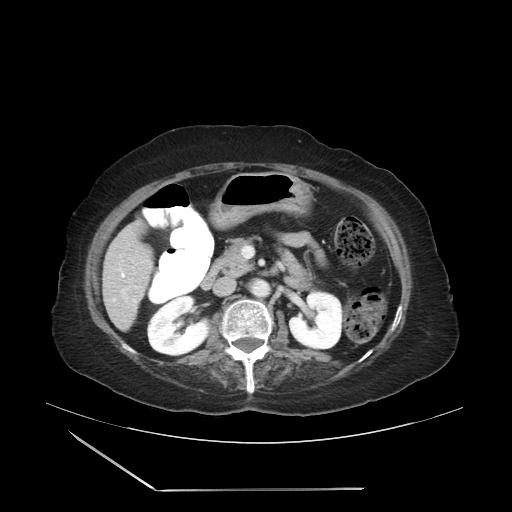 CT; Liver; 512x512

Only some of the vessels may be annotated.
The liver tumor is at l=119, t=284, r=144, b=305. 5 hepatic vessel regions appear at l=132, t=273, r=134, b=275; l=110, t=298, r=115, b=301; l=134, t=263, r=136, b=264; l=118, t=263, r=130, b=281; l=143, t=261, r=146, b=262.